CT scan slice. Slice index 27. Abdomen.
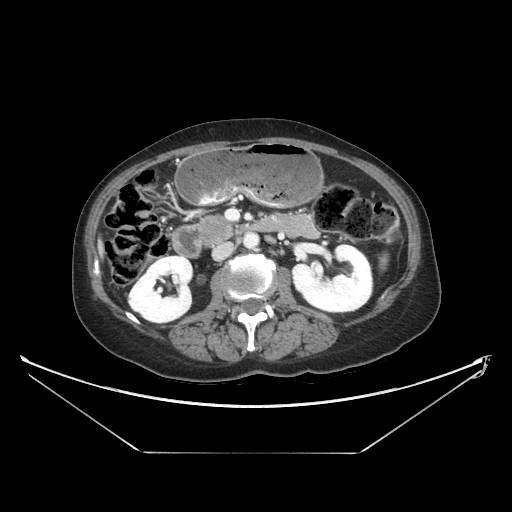
Pancreatic tumor — 202 219 227 239.
Pancreas — 198 215 233 244.